CT slice; Liver; Slice 448/671

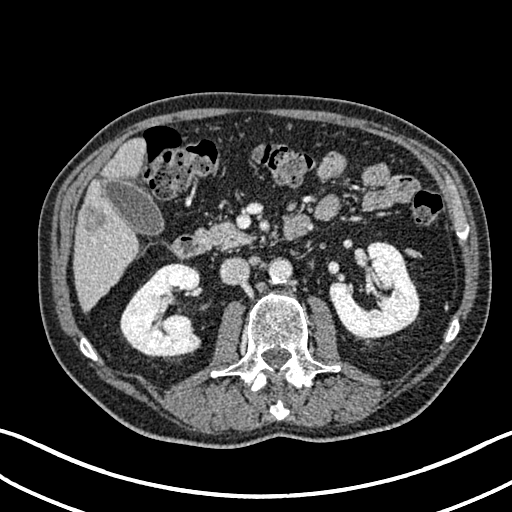

liver:
  - [102, 139, 144, 179]
  - [74, 179, 137, 311]
kidney:
  - [330, 243, 418, 337]
  - [121, 264, 200, 355]
focal_liver_lesion:
  - [84, 207, 104, 228]